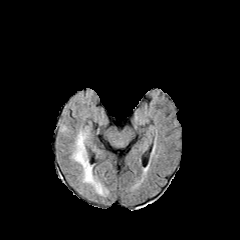
FLAIR MR.
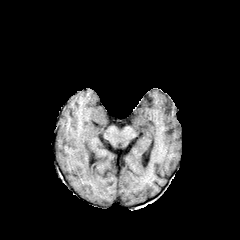
Same slice, T1-weighted MR.
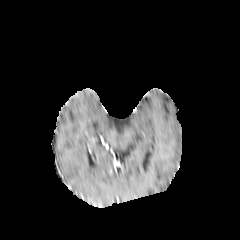
Same slice, post-contrast T1-weighted MRI.
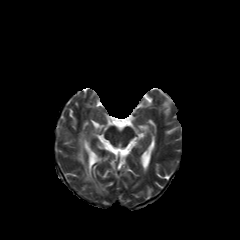
T2-weighted MRI.
Segmented structures:
- edema: (x1=72, y1=130, x2=108, y2=195)